FLAIR MRI.
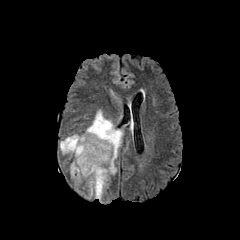
T1-weighted MR image.
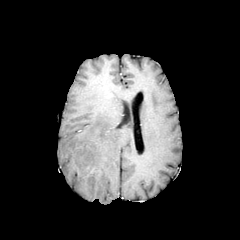
Post-contrast T1-weighted magnetic resonance.
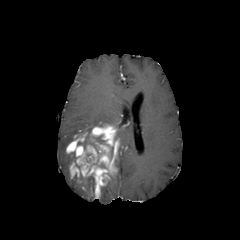
T2-weighted MR image.
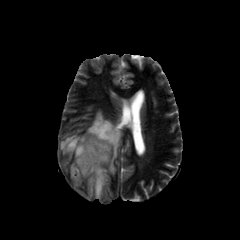
Brain.
Segmented structures:
- enhancing tumor: <box>66,124,119,198</box>
- edema: <box>60,134,82,155</box>, <box>85,109,113,133</box>, <box>99,183,108,203</box>, <box>128,117,133,139</box>, <box>117,128,123,153</box>, <box>86,177,94,198</box>
- non-enhancing tumor core: <box>69,151,80,169</box>, <box>77,131,104,152</box>